Field of view 396x396 mm; Slice 80/144; CT image; Abdomen; Image size 512x512

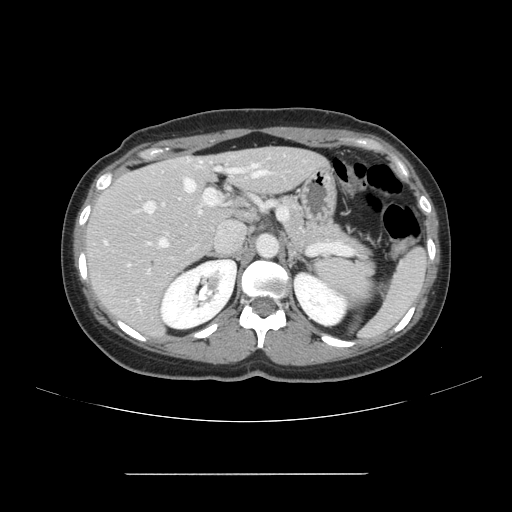 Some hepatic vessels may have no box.
{
  "hepatic_vessel": [
    "region(104, 241, 107, 243)",
    "region(232, 168, 242, 172)",
    "region(184, 178, 195, 191)",
    "region(250, 164, 267, 177)",
    "region(144, 202, 154, 213)",
    "region(137, 299, 139, 300)",
    "region(199, 210, 200, 212)",
    "region(158, 239, 167, 246)"
  ]
}